240x240
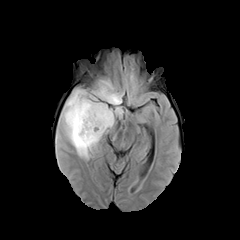
FLAIR MR image.
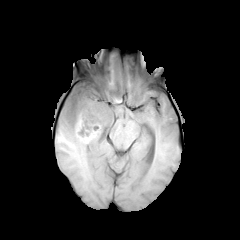
T1-weighted magnetic resonance.
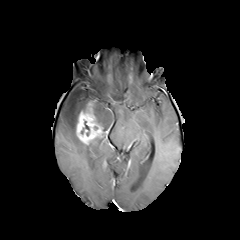
Post-contrast T1-weighted MR image.
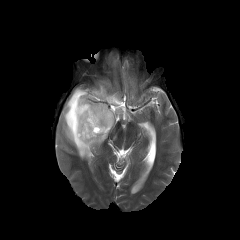
Same slice, T2-weighted magnetic resonance.
Segmented structures:
- edema: x1=55, y1=80, x2=124, y2=160
- enhancing tumor: x1=76, y1=107, x2=107, y2=144